240x240 px, Head
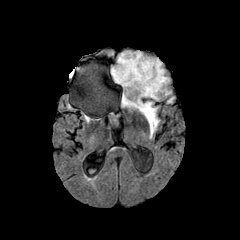
FLAIR MR image.
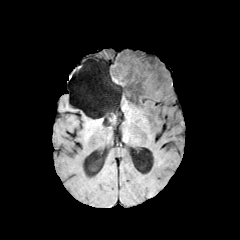
Same slice, T1-weighted MR image.
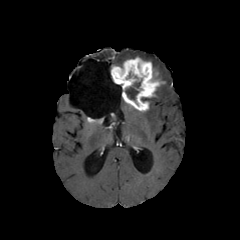
Same slice, post-contrast T1-weighted magnetic resonance.
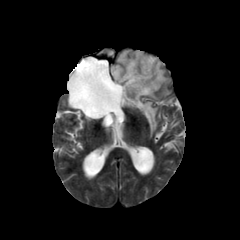
T2-weighted MR.
Findings:
- edema: region(115, 51, 170, 100); region(141, 100, 159, 136); region(121, 100, 135, 108)
- enhancing tumor: region(111, 56, 159, 110)
- non-enhancing tumor core: region(125, 86, 138, 99)